Slice index 64; Field of view 240x240 mm; Brain
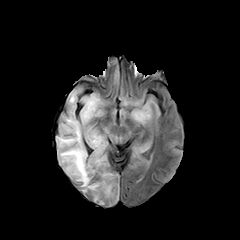
FLAIR MRI.
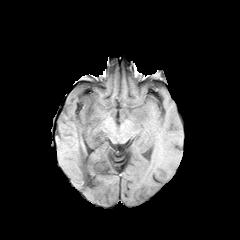
T1-weighted MR image.
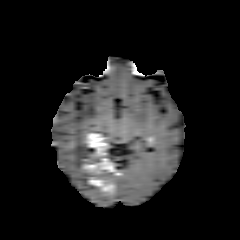
Post-contrast T1-weighted magnetic resonance of the same slice.
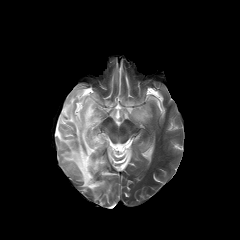
Same slice, T2-weighted MR image.
- enhancing tumor: 89, 177, 111, 191; 95, 158, 107, 171; 85, 132, 108, 155
- edema: 56, 88, 103, 200; 104, 172, 115, 182; 132, 107, 149, 121
- non-enhancing tumor core: 91, 127, 107, 142; 82, 131, 90, 145; 82, 148, 108, 179; 100, 180, 115, 193